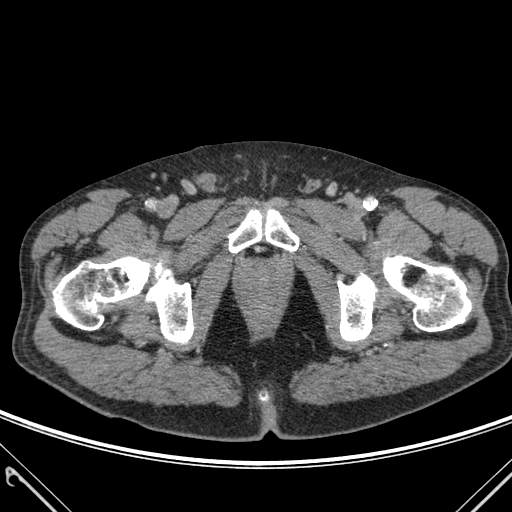
512x512 px, CT image
<segmentation>
  <bone>338 273 376 340, 228 210 298 252, 383 256 471 331, 146 263 193 342, 53 257 150 329</bone>
</segmentation>